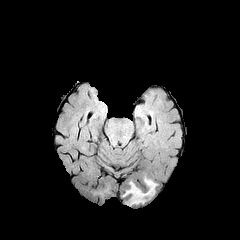
FLAIR MRI.
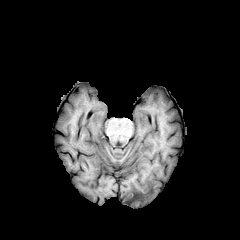
T1-weighted magnetic resonance.
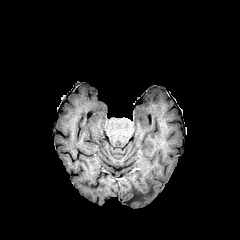
Post-contrast T1-weighted MR.
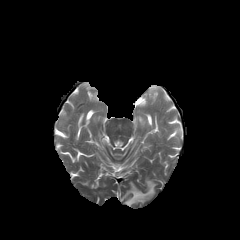
T2-weighted MRI.
Image size 240x240 | Brain
Edema: 123 177 157 206.